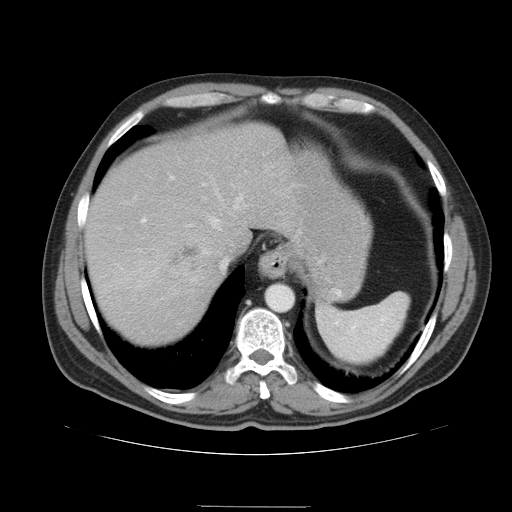 CT

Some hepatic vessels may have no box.
hepatic vessel: (x1=235, y1=197, x2=242, y2=208), (x1=203, y1=184, x2=204, y2=185), (x1=224, y1=221, x2=228, y2=223), (x1=142, y1=219, x2=145, y2=222), (x1=206, y1=217, x2=221, y2=230), (x1=171, y1=177, x2=173, y2=179), (x1=188, y1=226, x2=191, y2=226), (x1=138, y1=250, x2=141, y2=251), (x1=220, y1=258, x2=227, y2=269) | liver tumor: (x1=162, y1=234, x2=209, y2=286)